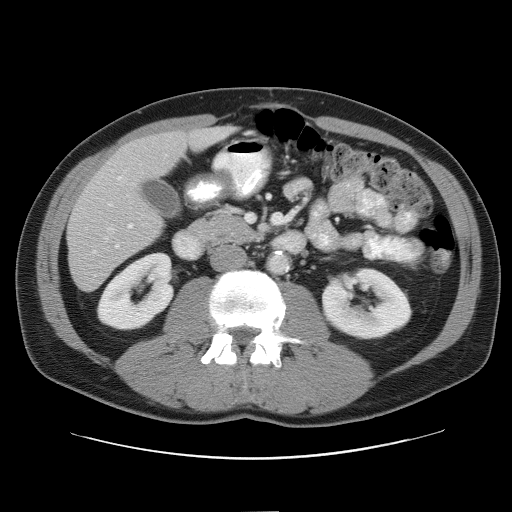 512x512. CT scan slice. Liver. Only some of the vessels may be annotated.
11 hepatic vessel regions appear at (x1=128, y1=224, x2=131, y2=227), (x1=108, y1=204, x2=112, y2=205), (x1=199, y1=130, x2=226, y2=144), (x1=107, y1=228, x2=113, y2=232), (x1=104, y1=238, x2=106, y2=241), (x1=115, y1=243, x2=118, y2=247), (x1=129, y1=201, x2=131, y2=203), (x1=117, y1=177, x2=124, y2=184), (x1=127, y1=195, x2=130, y2=199), (x1=93, y1=250, x2=95, y2=253), (x1=130, y1=184, x2=133, y2=185).